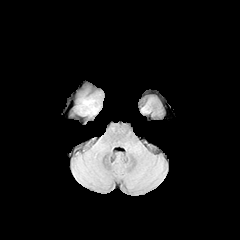
FLAIR MRI.
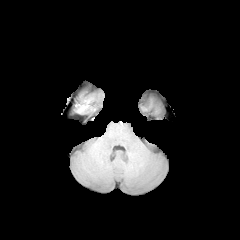
T1-weighted MRI.
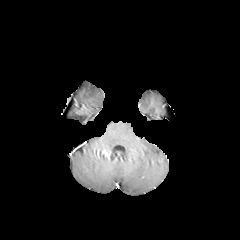
Same slice, post-contrast T1-weighted MR image.
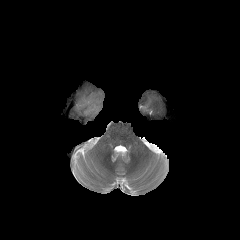
T2-weighted MR.
240x240 px
edema:
  - l=77, t=97, r=100, b=116